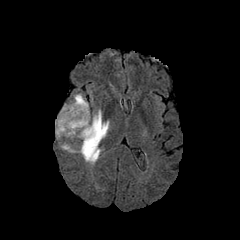
FLAIR MRI.
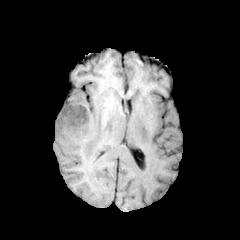
T1-weighted MR image of the same slice.
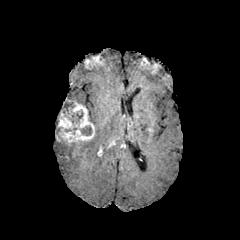
Post-contrast T1-weighted MR image of the same slice.
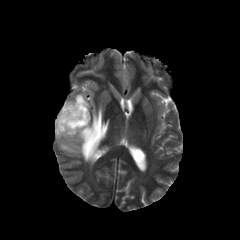
T2-weighted MRI.
Brain
{"edema": ["57 93 109 165"], "non-enhancing_tumor_core": ["75 112 83 124", "81 126 92 136"], "enhancing_tumor": ["56 100 95 144"]}